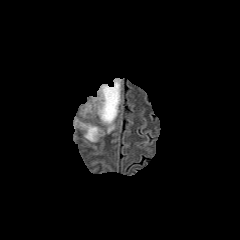
FLAIR magnetic resonance.
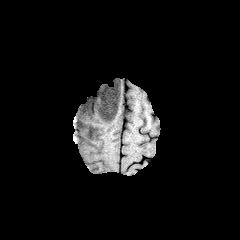
Same slice, T1-weighted MRI.
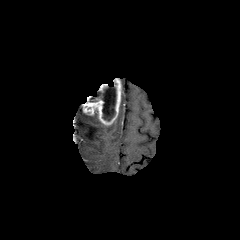
Post-contrast T1-weighted MR.
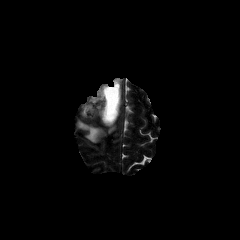
T2-weighted MR.
The non-enhancing tumor core is bounded by (x1=102, y1=87, x2=115, y2=120). 2 edema regions appear at (x1=74, y1=117, x2=105, y2=142), (x1=99, y1=119, x2=115, y2=133). The enhancing tumor is located at (x1=81, y1=78, x2=121, y2=124).